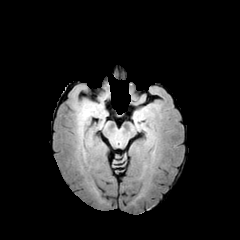
FLAIR magnetic resonance.
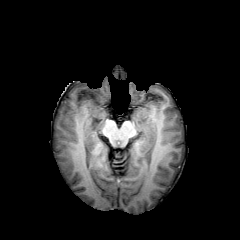
T1-weighted MR.
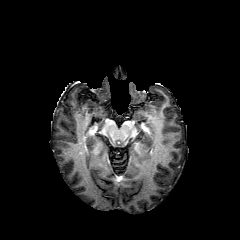
Post-contrast T1-weighted MR image.
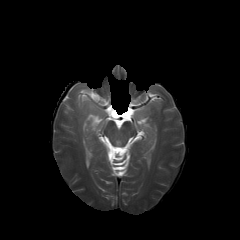
T2-weighted MR image of the same slice.
Brain
* edema: left=81, top=102, right=103, bottom=119